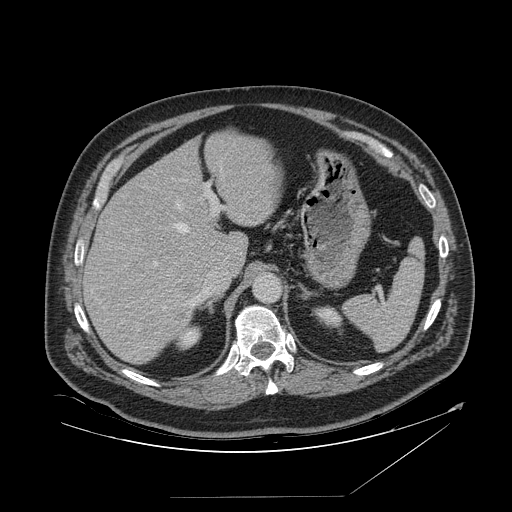

Computed tomography | Abdomen

The spleen appears at box(343, 238, 425, 350).